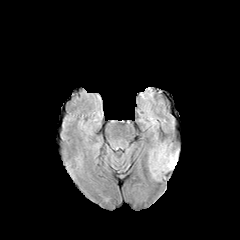
FLAIR magnetic resonance.
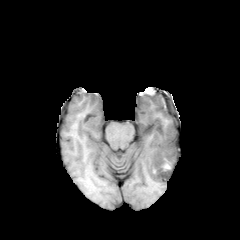
T1-weighted MRI.
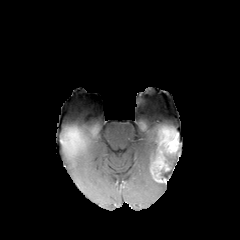
Same slice, post-contrast T1-weighted MR image.
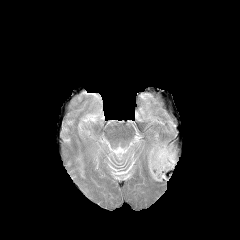
Same slice, T2-weighted MRI.
The non-enhancing tumor core is bounded by box(151, 140, 182, 183). The enhancing tumor appears at box(168, 140, 178, 151). The edema is bounded by box(148, 143, 159, 173).